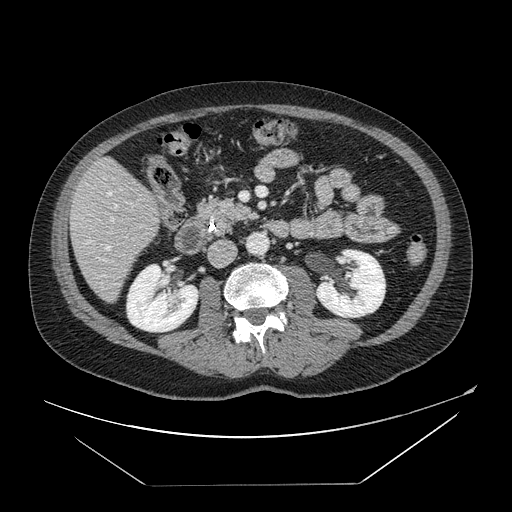

512x512. CT. Findings:
- pancreas: <bbox>198, 200, 258, 234</bbox>